Head | Slice 96/155
FLAIR MR image.
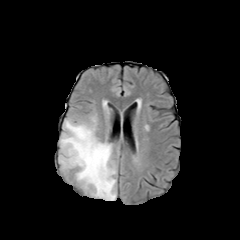
T1-weighted MRI.
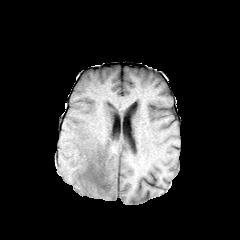
Post-contrast T1-weighted magnetic resonance.
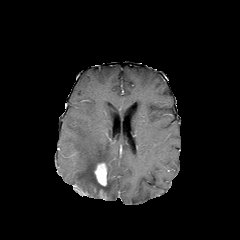
T2-weighted MR.
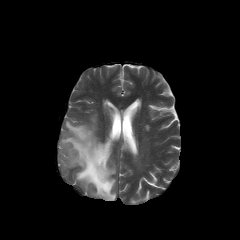
{
  "non-enhancing_tumor_core": [
    "left=84, top=158, right=110, bottom=197"
  ],
  "enhancing_tumor": [
    "left=94, top=162, right=107, bottom=185"
  ],
  "edema": [
    "left=59, top=117, right=116, bottom=200"
  ]
}